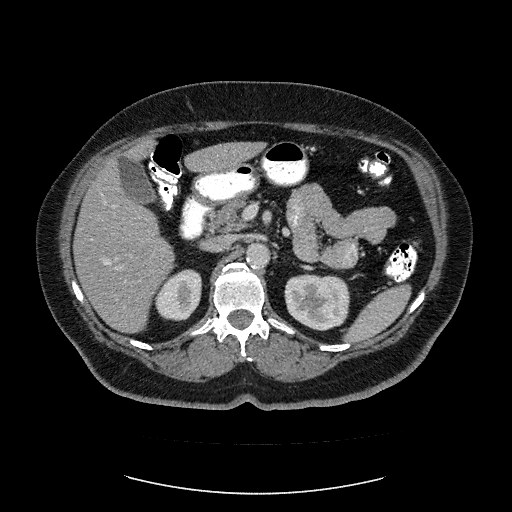 CT slice | Liver
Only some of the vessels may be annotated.
Hepatic vessel = bbox(116, 266, 123, 268); bbox(227, 170, 235, 172); bbox(115, 295, 117, 299); bbox(130, 255, 132, 256); bbox(104, 259, 110, 263); bbox(208, 174, 220, 175); bbox(103, 199, 105, 201); bbox(113, 205, 116, 206); bbox(116, 258, 117, 259).